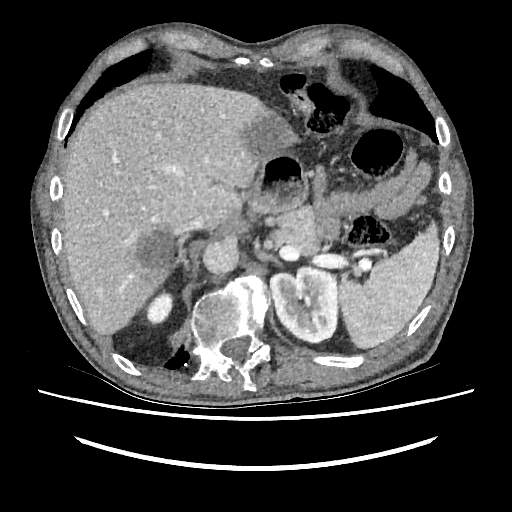

CT scan slice
{
  "liver": [
    "62:83:277:333",
    "279:127:297:152"
  ],
  "focal_liver_lesion": [
    "126:224:173:287",
    "242:115:290:161"
  ],
  "kidney": [
    "270:267:339:342",
    "148:295:171:321"
  ]
}